Slice 42 of 82, Computed tomography, Abdomen

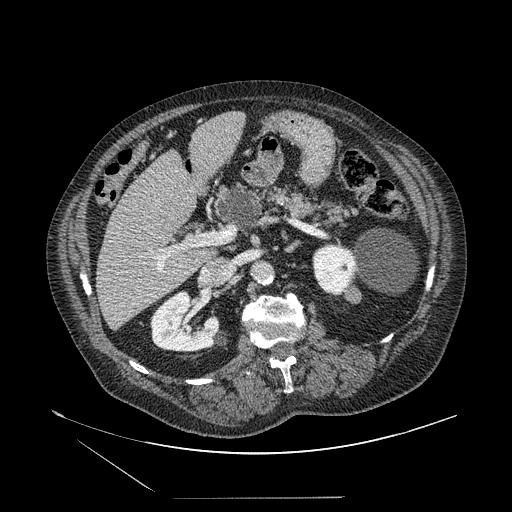
{
  "pancreatic_tumor": [
    {"x1": 218, "y1": 185, "x2": 257, "y2": 226}
  ],
  "pancreas": [
    {"x1": 213, "y1": 181, "x2": 359, "y2": 229}
  ]
}